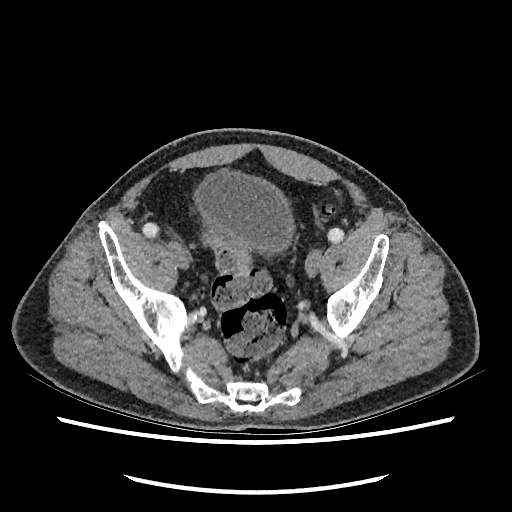
Pelvis | CT image

Urinary bladder: x1=194, y1=172, x2=294, y2=256.